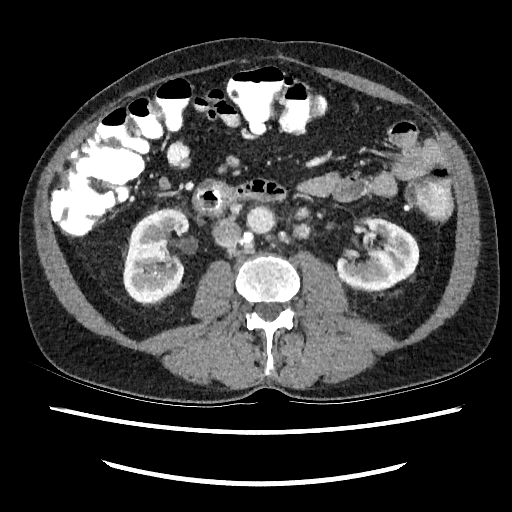

CT | Abdomen
2 kidney regions appear at [x1=338, y1=219, x2=418, y2=290], [x1=124, y1=210, x2=187, y2=302].